Image size 240x240; Slice 59/155
FLAIR MR.
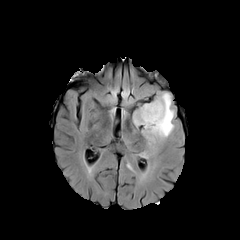
T1-weighted MR image.
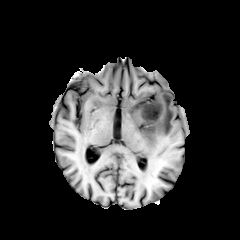
Post-contrast T1-weighted magnetic resonance.
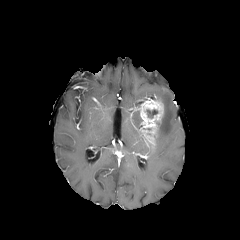
T2-weighted MRI.
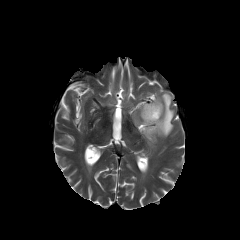
<segmentation>
  <edema>(133,111,141,128), (154,92,174,138)</edema>
  <non-enhancing_tumor_core>(147,110,157,117)</non-enhancing_tumor_core>
  <enhancing_tumor>(139,96,163,140)</enhancing_tumor>
</segmentation>